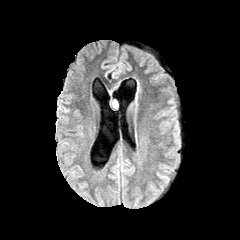
FLAIR MRI.
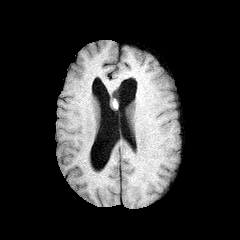
T1-weighted magnetic resonance of the same slice.
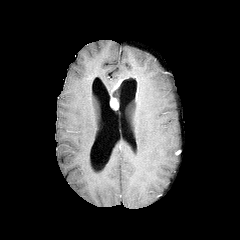
Same slice, post-contrast T1-weighted magnetic resonance.
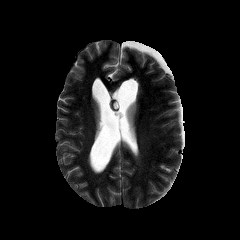
T2-weighted MRI.
Annotated regions:
- enhancing tumor: l=110, t=98, r=117, b=109